MRI slice | Hippocampus | 35x50 px
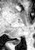
The posterior hippocampus is bounded by rect(15, 40, 20, 44).